Image width 200 mm. 320x320. Slice 7 of 20.
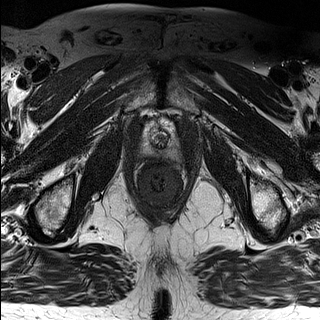
T2-weighted MR image.
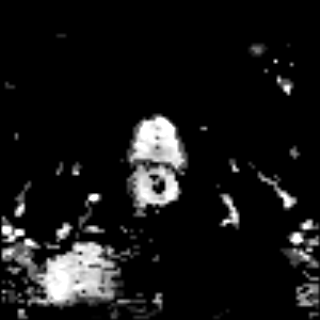
ADC magnetic resonance.
Prostate transition zone: bbox(149, 122, 171, 147).
Prostate peripheral zone: bbox(141, 122, 177, 153).